CT
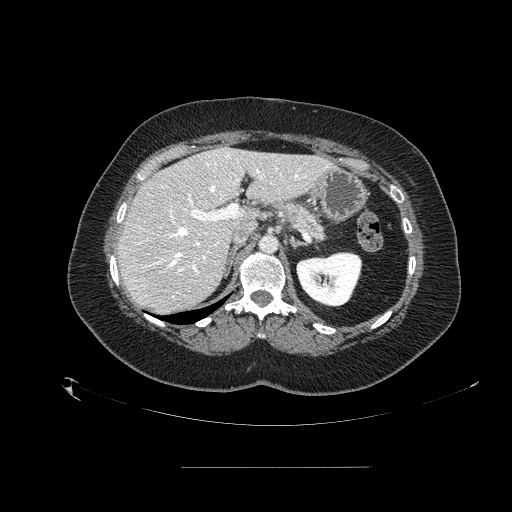 Segmented structures:
* pancreatic tumor: 286,206,300,220
* pancreas: 272,199,328,245